CT scan slice; 512x512 px; Slice 327/624
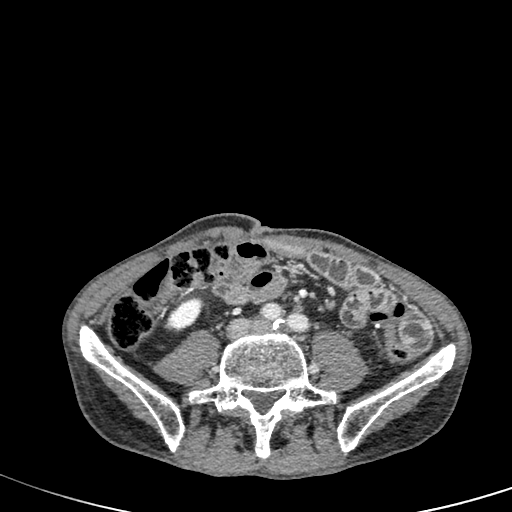

Kidney: bounding box 168,299,200,328.